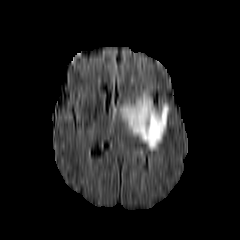
FLAIR magnetic resonance.
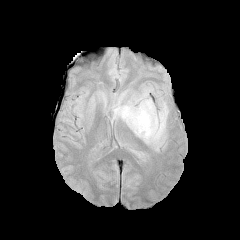
T1-weighted MRI.
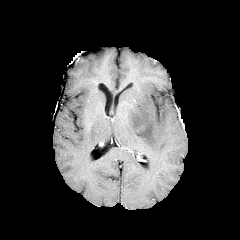
Post-contrast T1-weighted MRI.
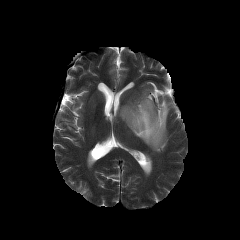
Same slice, T2-weighted MR image.
Head
Edema: bounding box <box>120,89,169,150</box>.